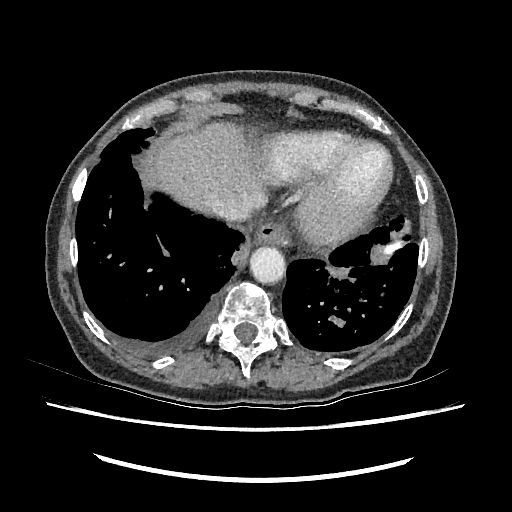 Computed tomography | 512x512 px
{
  "liver": [
    "154:124:279:214"
  ]
}